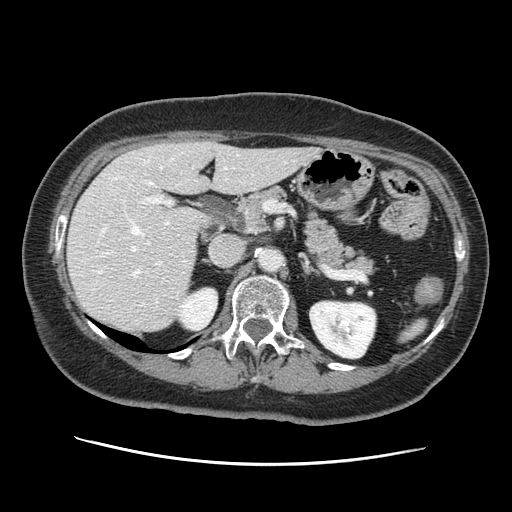 Abdomen; CT slice

The spleen is located at 397, 318, 425, 342.